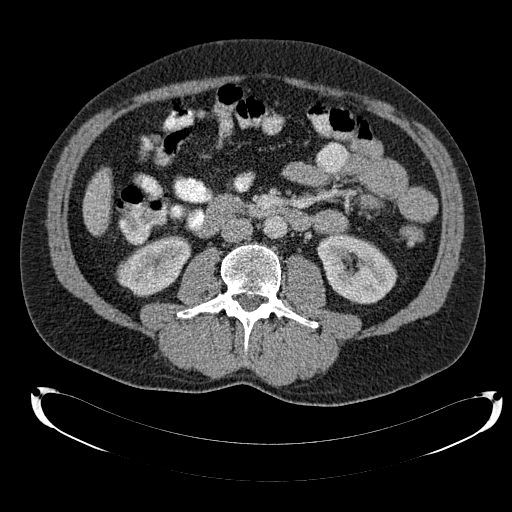
CT image, Image size 512x512
kidney: rect(318, 234, 395, 303); rect(119, 237, 189, 295) | liver: rect(84, 171, 109, 233)